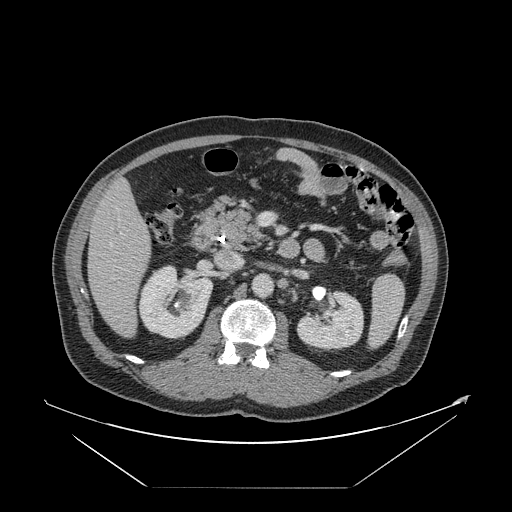
CT; Abdomen; Image size 512x512
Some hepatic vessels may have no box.
hepatic vessel: box=[110, 243, 111, 246]; box=[120, 232, 121, 234]